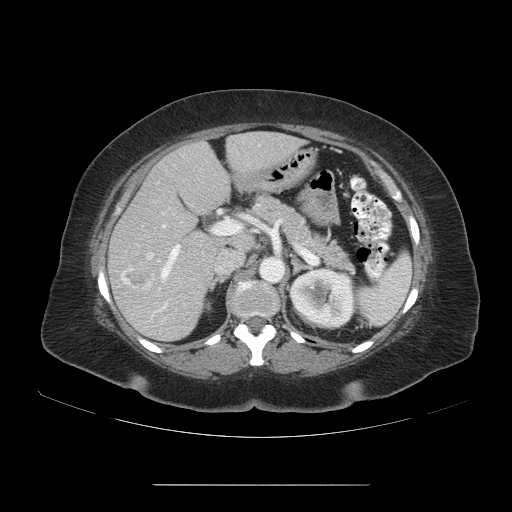 Computed tomography
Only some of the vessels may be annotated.
hepatic_vessel:
  - x1=215 y1=221 x2=240 y2=234
  - x1=160 y1=305 x2=165 y2=310
  - x1=162 y1=225 x2=164 y2=227
  - x1=161 y1=244 x2=179 y2=277
  - x1=215 y1=251 x2=243 y2=272
  - x1=147 y1=253 x2=151 y2=257
liver_tumor:
  - x1=122 y1=267 x2=152 y2=291